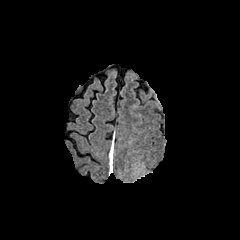
FLAIR MRI.
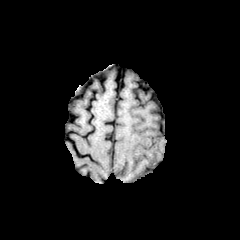
T1-weighted MR image.
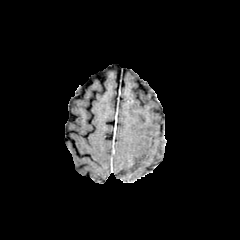
Post-contrast T1-weighted MRI.
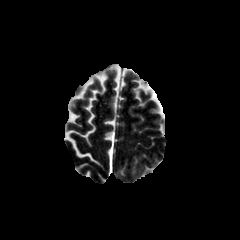
T2-weighted MR.
Brain
edema:
  - region(108, 144, 113, 173)